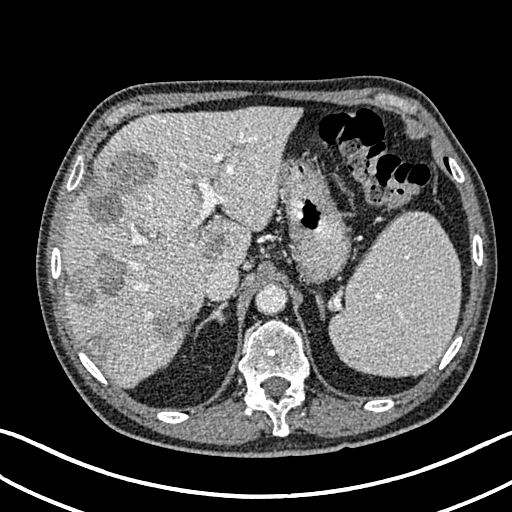

CT scan slice
liver: bbox(64, 107, 300, 385) | liver lesion: bbox(87, 152, 159, 223); bbox(152, 305, 186, 340); bbox(68, 251, 128, 306); bbox(85, 337, 111, 362); bbox(204, 232, 226, 262)